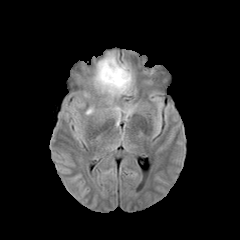
FLAIR MR.
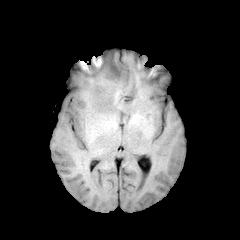
T1-weighted MR of the same slice.
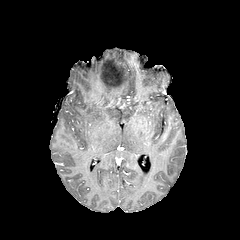
Same slice, post-contrast T1-weighted MR image.
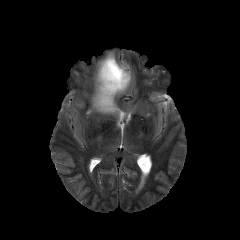
Same slice, T2-weighted MR.
Brain
Annotated regions:
• non-enhancing tumor core: 96,61,118,105
• edema: 86,52,134,125